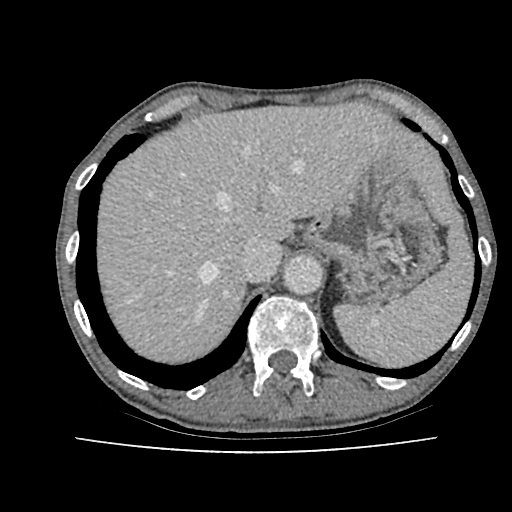
512x512 | CT
The liver is at 95:104:450:363.